CT slice

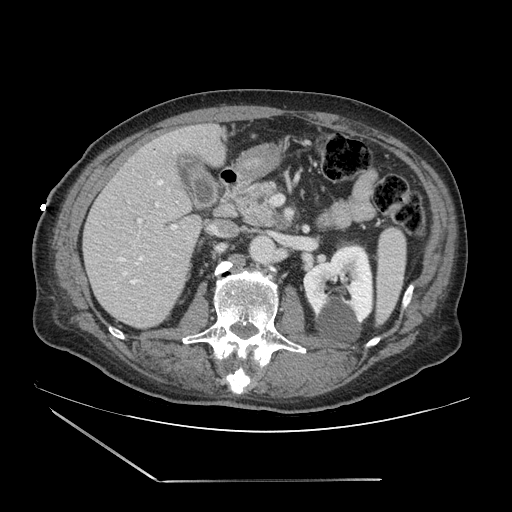

pancreas: rect(242, 183, 284, 226)